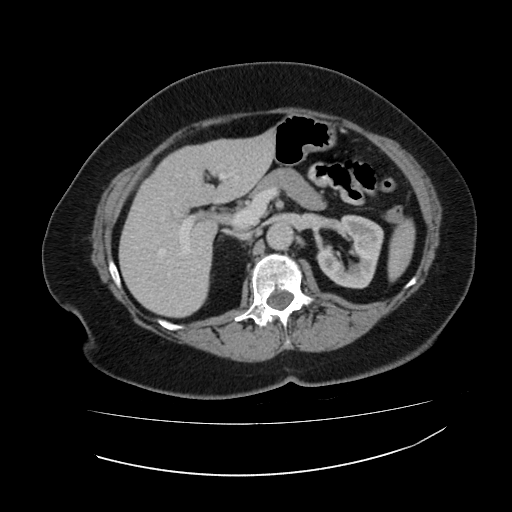 512x512; CT

The liver appears at left=119, top=132, right=275, bottom=316. The kidney lies within left=317, top=215, right=383, bottom=287.